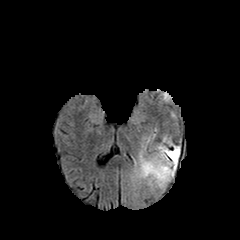
FLAIR MRI.
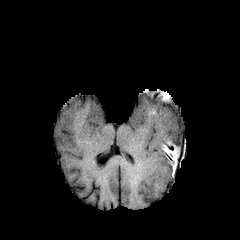
Same slice, T1-weighted MR image.
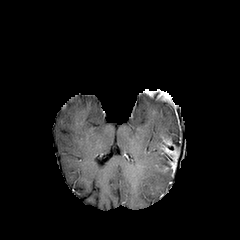
Post-contrast T1-weighted MR.
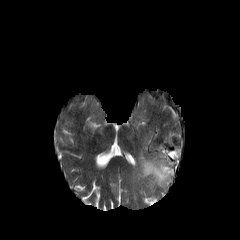
T2-weighted magnetic resonance.
Image size 240x240. Head.
<segmentation>
  <edema>x1=137 y1=136 x2=179 y2=189</edema>
  <enhancing_tumor>x1=166 y1=148 x2=179 y2=169</enhancing_tumor>
</segmentation>